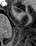
MR image
<segmentation>
  <anterior_hippocampus>(x1=12, y1=6, x2=23, y2=12)</anterior_hippocampus>
</segmentation>